Image size 240x240; Slice 83/155; Brain
FLAIR MRI.
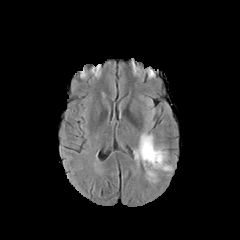
T1-weighted MR.
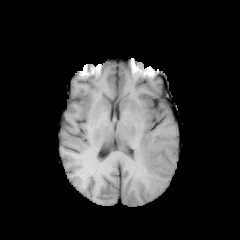
Post-contrast T1-weighted magnetic resonance.
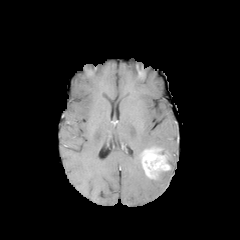
T2-weighted magnetic resonance.
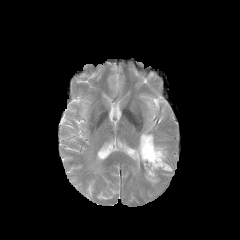
Edema = box(132, 123, 154, 168).
Enhancing tumor = box(137, 144, 171, 179).